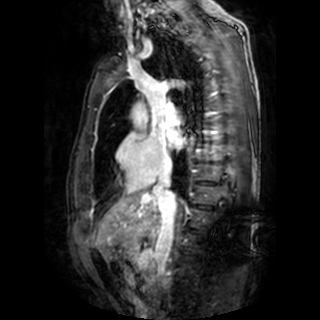

MRI slice. Image size 320x320. <segmentation>
  <left_atrium><bbox>167, 132, 187, 148</bbox></left_atrium>
</segmentation>